Slice index 97. Image width 240 mm.
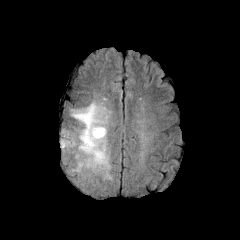
FLAIR MRI.
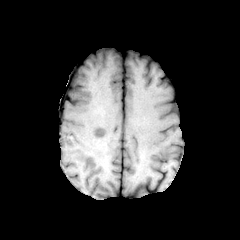
T1-weighted MRI.
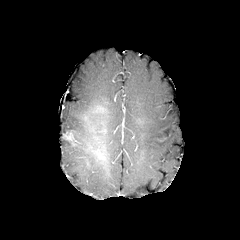
Post-contrast T1-weighted MR.
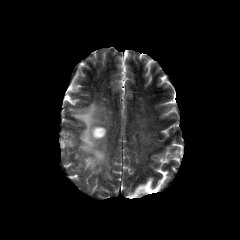
T2-weighted MRI of the same slice.
3 non-enhancing tumor core regions are located at <bbox>95, 150, 104, 159</bbox>, <bbox>94, 126, 105, 135</bbox>, <bbox>86, 158, 94, 165</bbox>. The edema lies within <bbox>61, 97, 111, 178</bbox>.